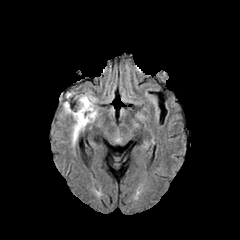
FLAIR magnetic resonance.
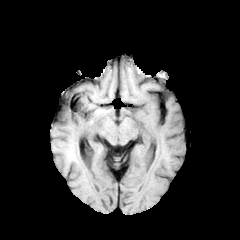
Same slice, T1-weighted MRI.
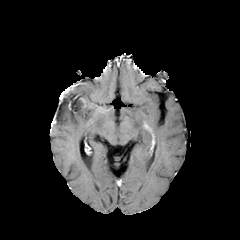
Post-contrast T1-weighted magnetic resonance.
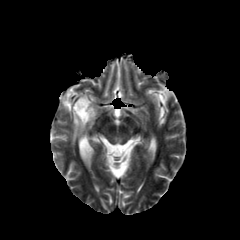
T2-weighted MR of the same slice.
Head
Segmented structures:
• edema: box(61, 92, 97, 143)
• non-enhancing tumor core: box(72, 97, 86, 117)